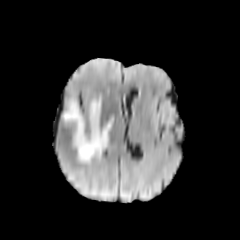
FLAIR MR image.
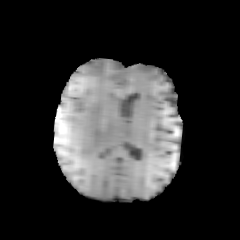
T1-weighted MR image.
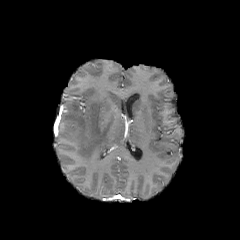
Post-contrast T1-weighted MR.
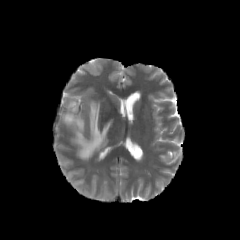
T2-weighted magnetic resonance.
Head
{"edema": ["x1=63 y1=98 x2=113 y2=163"]}